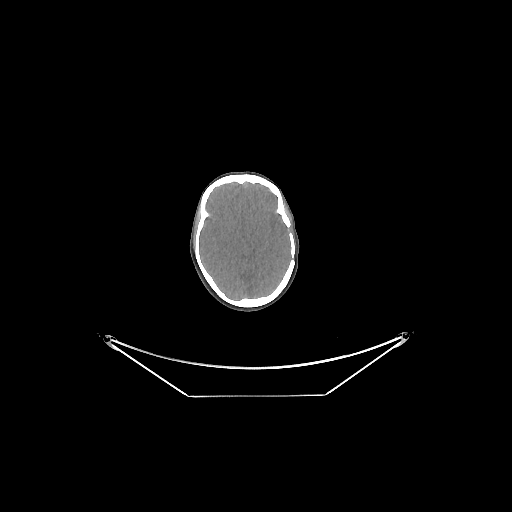

CT image
Annotated regions:
* brain: x1=199, y1=182, x2=292, y2=300